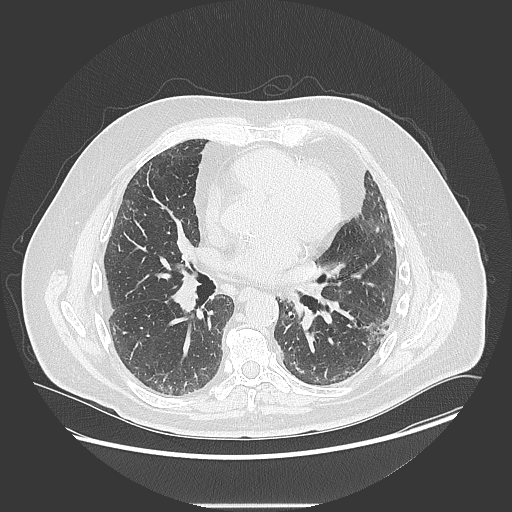 Image size 512x512, CT, Chest
lung tumor: box=[273, 338, 284, 360]; box=[290, 361, 305, 374]; box=[277, 296, 292, 306]